Field of view 38x48 mm, Medial temporal lobe, Image size 38x48, MRI
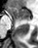 Anterior hippocampus: bounding box 8, 7, 30, 20.